CT image; Lung; 512x512 px; Slice 273/304; Field of view 360x360 mm 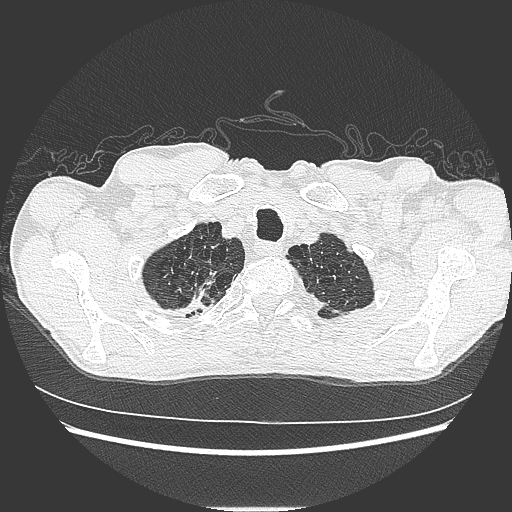
Lung tumor: (x1=165, y1=272, x2=225, y2=318).